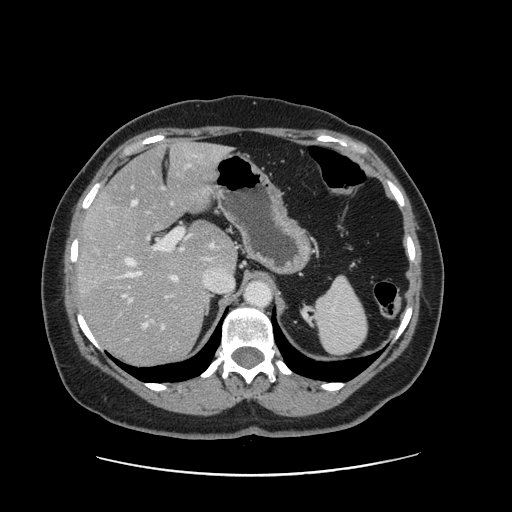 CT, Image size 512x512
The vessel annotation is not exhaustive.
11 hepatic vessel regions are located at 166,295,171,297; 172,275,177,281; 132,186,133,188; 123,294,131,301; 143,320,152,327; 205,258,208,259; 126,258,135,265; 181,247,183,249; 162,325,163,328; 186,165,190,167; 127,271,140,276.